FLAIR MRI.
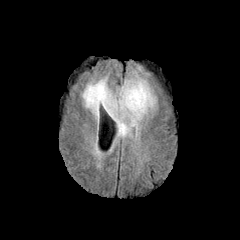
T1-weighted magnetic resonance.
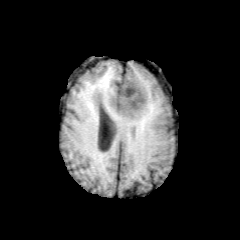
Post-contrast T1-weighted MR image.
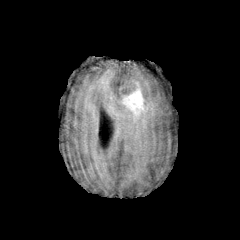
T2-weighted MR image.
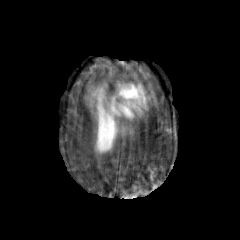
<segmentation>
  <enhancing_tumor>[119, 82, 144, 116]</enhancing_tumor>
  <edema>[82, 72, 156, 137]</edema>
</segmentation>